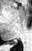 MR; Hippocampus
Posterior hippocampus — 7,41,17,44.